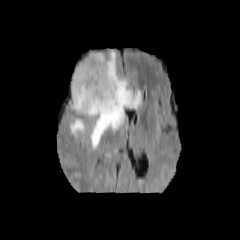
FLAIR MR image.
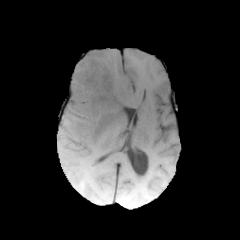
T1-weighted magnetic resonance.
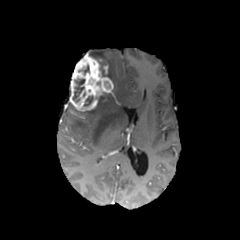
Post-contrast T1-weighted MR of the same slice.
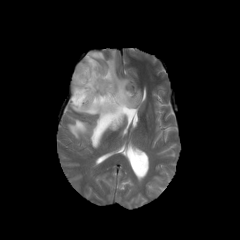
T2-weighted magnetic resonance.
enhancing tumor: l=69, t=53, r=113, b=111 | edema: l=69, t=51, r=141, b=147; l=69, t=118, r=86, b=135 | non-enhancing tumor core: l=96, t=92, r=111, b=103; l=89, t=51, r=111, b=79; l=72, t=79, r=84, b=101; l=84, t=96, r=92, b=105